FLAIR MRI.
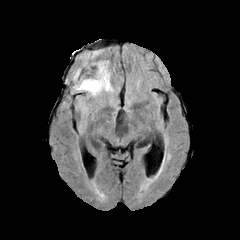
T1-weighted MR image.
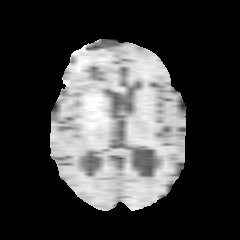
Post-contrast T1-weighted MR.
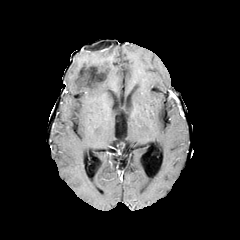
T2-weighted MR.
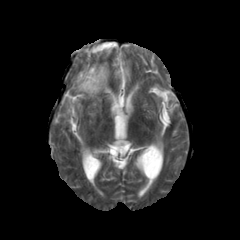
Head
<segmentation>
  <edema>box=[72, 62, 117, 107]</edema>
</segmentation>